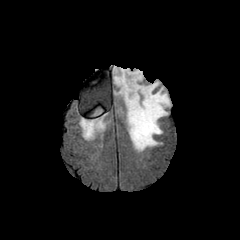
FLAIR MR.
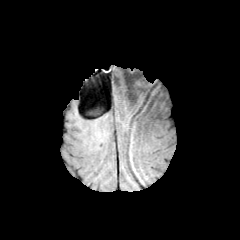
T1-weighted magnetic resonance.
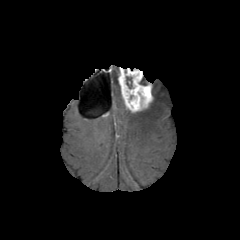
Post-contrast T1-weighted MR.
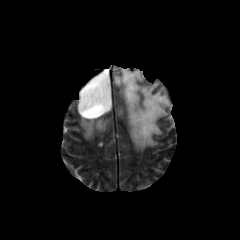
T2-weighted MR image.
4 edema regions are located at (80,119,103,138), (121,82,170,150), (112,67,119,88), (90,106,101,116). The enhancing tumor is bounded by (118,68,153,111). The non-enhancing tumor core appears at (139,72,150,85).